Field of view 240x240 mm | Slice 75 of 155
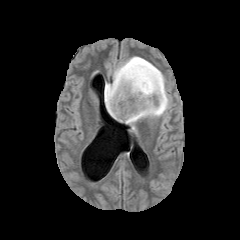
FLAIR MR image.
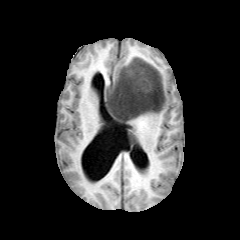
T1-weighted MR image.
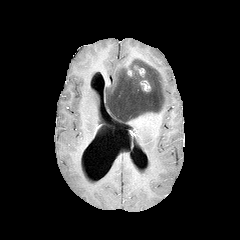
Post-contrast T1-weighted magnetic resonance of the same slice.
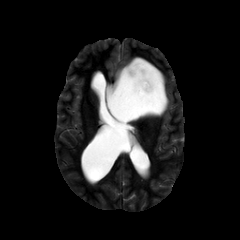
T2-weighted MRI.
Edema: bounding box [105, 55, 171, 132].
Enhancing tumor: bounding box [140, 80, 150, 91], [134, 66, 145, 77], [127, 68, 134, 76].
Non-enhancing tumor core: bounding box [105, 59, 165, 123].